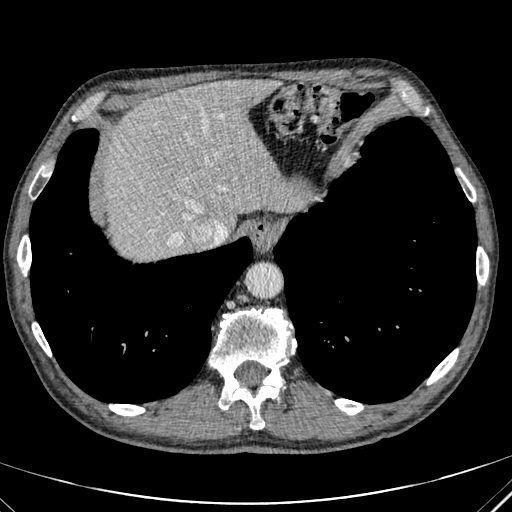
512x512 px, CT

liver: box=[103, 79, 285, 259]